CT; Field of view 496x496 mm; Slice 312 of 537
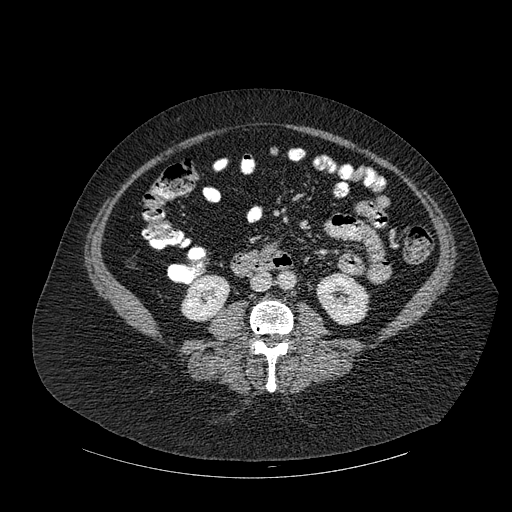 <segmentation>
  <bone>region(250, 301, 293, 391)</bone>
  <kidney>region(317, 274, 367, 323); region(182, 275, 229, 320)</kidney>
</segmentation>